Slice 53/155
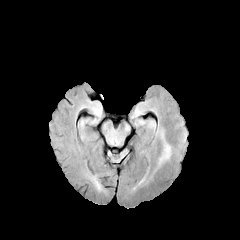
FLAIR magnetic resonance.
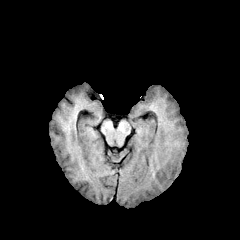
T1-weighted MR.
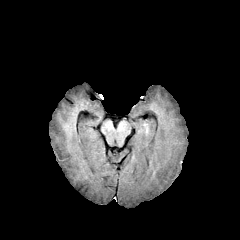
Same slice, post-contrast T1-weighted magnetic resonance.
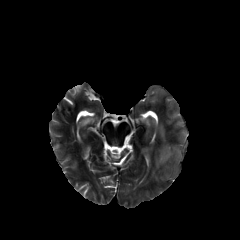
T2-weighted MRI.
edema: (left=159, top=142, right=170, bottom=163), (left=148, top=120, right=158, bottom=129)